Field of view 410 mm wide, 1.50 mm slice spacing, CT slice, Liver 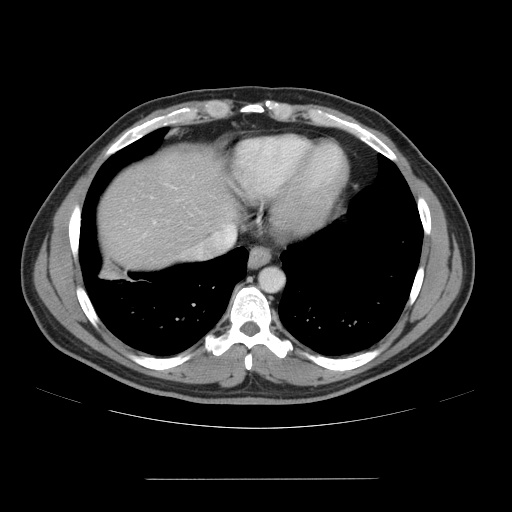
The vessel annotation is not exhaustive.
Segmented structures:
- hepatic vessel: box=[153, 221, 154, 223]; box=[173, 187, 175, 188]